512x512 | Slice 269 of 537 | CT | Field of view 496x496 mm 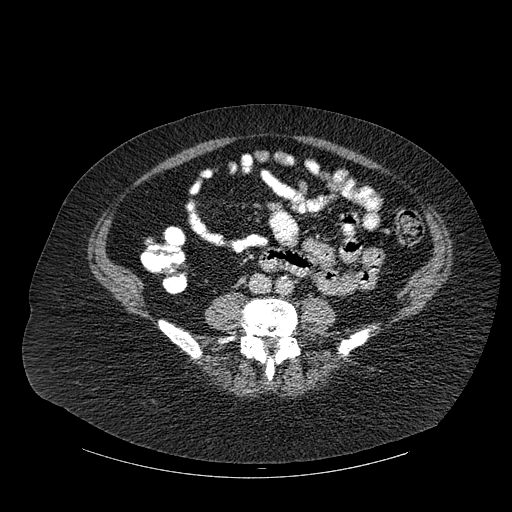
Segmented structures:
• bone: left=339, top=329, right=369, bottom=355; left=241, top=298, right=299, bottom=380; left=159, top=320, right=201, bottom=357